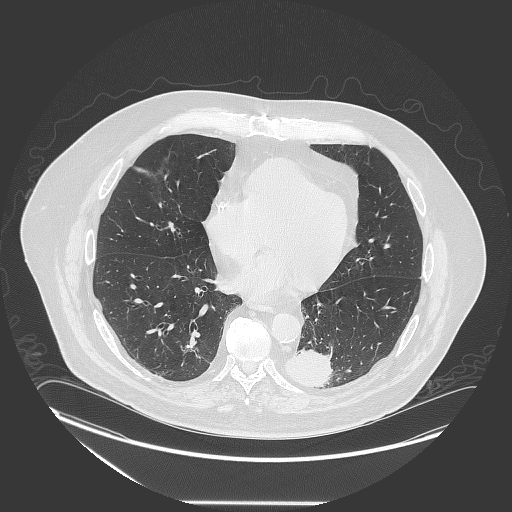
Lung, CT image, 512x512
- lung tumor: <box>286,340,335,388</box>